FLAIR MRI.
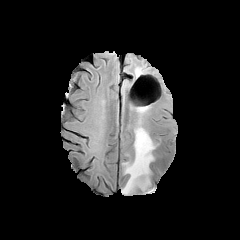
T1-weighted MR.
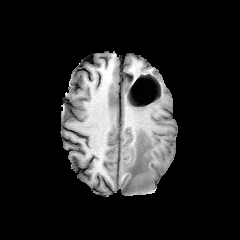
Post-contrast T1-weighted MR.
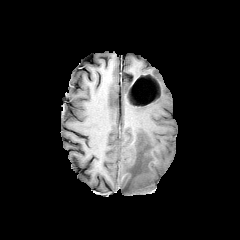
T2-weighted MR.
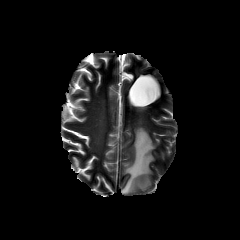
The edema is bounded by region(121, 127, 155, 194).